240x240 px
FLAIR magnetic resonance.
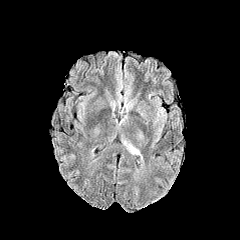
T1-weighted MRI.
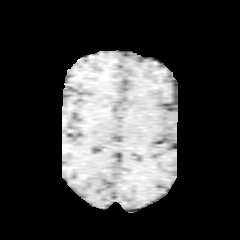
Post-contrast T1-weighted MR.
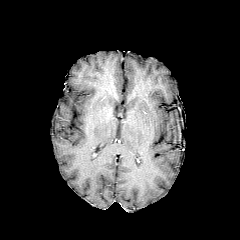
T2-weighted magnetic resonance.
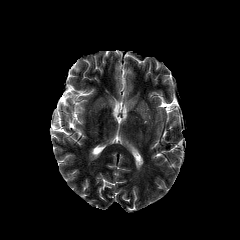
edema: (123, 139, 141, 155), (117, 115, 127, 128), (119, 88, 134, 114)